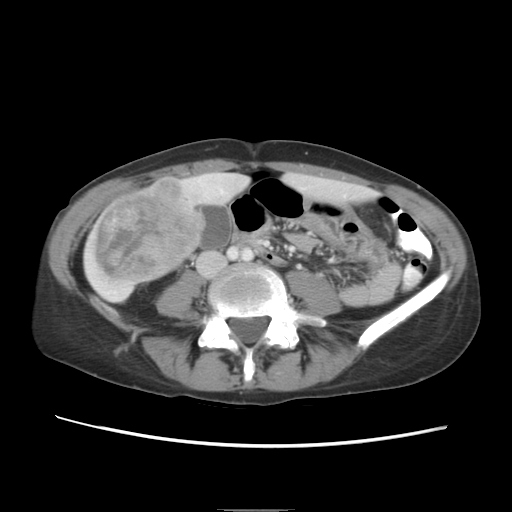
Computed tomography
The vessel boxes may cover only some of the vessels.
Hepatic vessel: bounding box [x1=220, y1=188, x2=222, y2=193].
Liver tumor: bounding box [x1=93, y1=178, x2=200, y2=280].